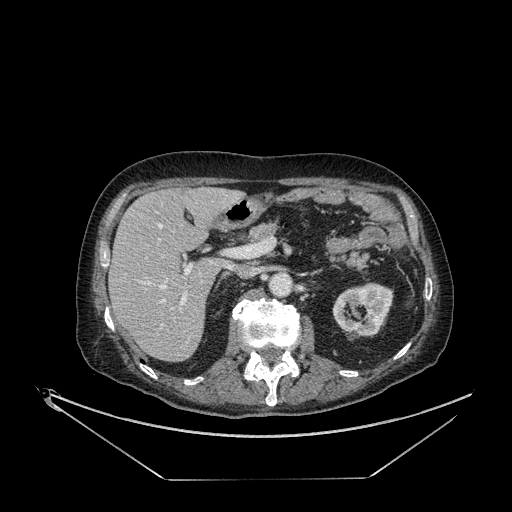 CT image.

<segmentation>
  <kidney>l=333, t=283, r=392, b=335</kidney>
  <liver>l=108, t=188, r=242, b=361</liver>
</segmentation>